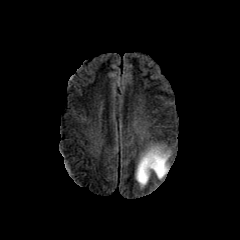
FLAIR MR image.
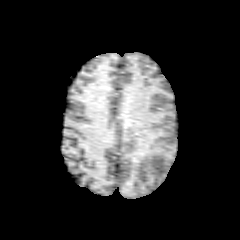
Same slice, T1-weighted MRI.
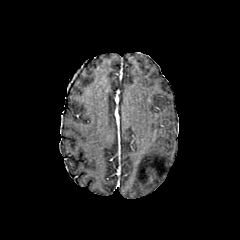
Post-contrast T1-weighted MR.
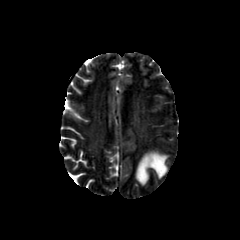
T2-weighted MR of the same slice.
Image size 240x240
Edema: bounding box (135, 148, 169, 186).